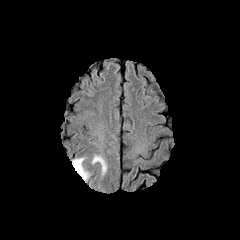
FLAIR magnetic resonance.
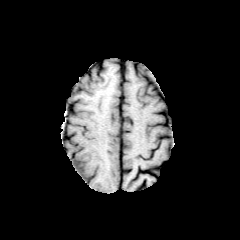
T1-weighted magnetic resonance.
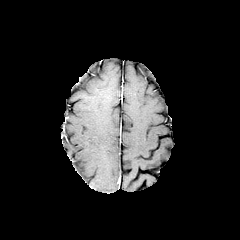
Post-contrast T1-weighted MR.
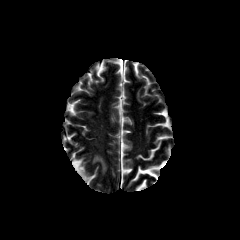
Same slice, T2-weighted magnetic resonance.
240x240 px
Edema: bounding box [x1=92, y1=155, x2=106, y2=174], [x1=72, y1=157, x2=89, y2=180].